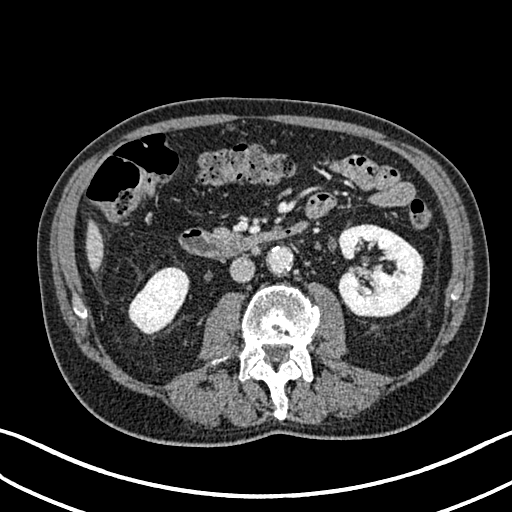

CT slice
Kidney = (339, 225, 422, 316), (129, 268, 188, 333).
Liver = (87, 222, 102, 269).